FLAIR MR image.
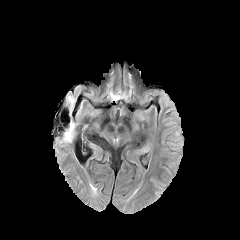
T1-weighted MR image.
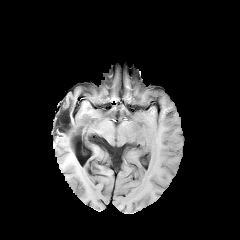
Post-contrast T1-weighted MR image.
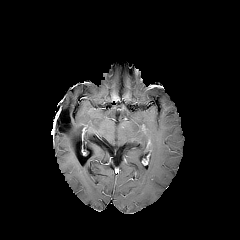
T2-weighted magnetic resonance.
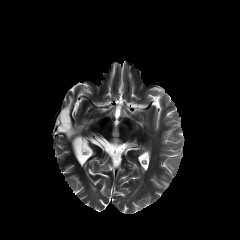
240x240; Head
Edema: bounding box <box>62,120,77,142</box>, <box>66,95,75,117</box>.